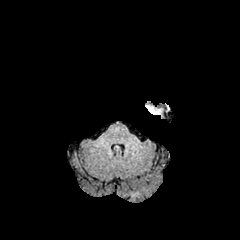
FLAIR MR image.
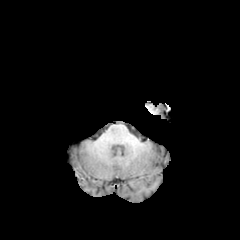
Same slice, T1-weighted MR image.
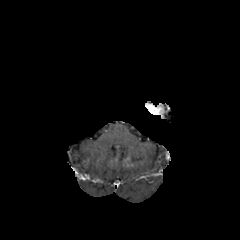
Post-contrast T1-weighted magnetic resonance.
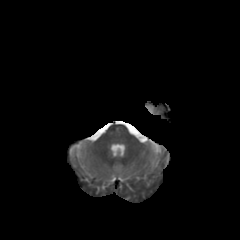
T2-weighted MR of the same slice.
Enhancing tumor: bounding box bbox(146, 105, 163, 117).